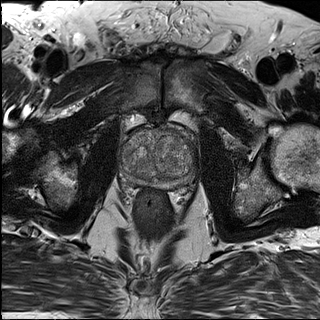
T2-weighted MRI.
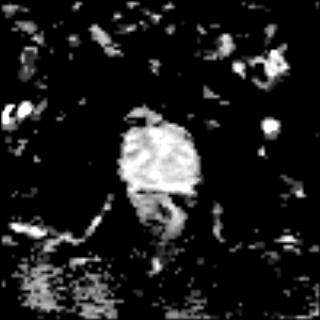
ADC magnetic resonance.
Image size 320x320.
The prostate transition zone is at bbox(120, 129, 195, 180). The prostate peripheral zone is bounded by bbox(125, 166, 195, 187).